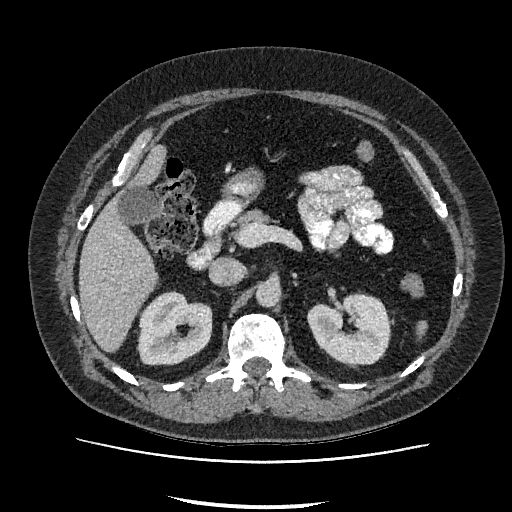 CT. Abdomen. * kidney: 139 293 211 363, 308 295 389 363
* liver: 78 191 157 351, 128 144 165 187